Computed tomography. Abdomen. 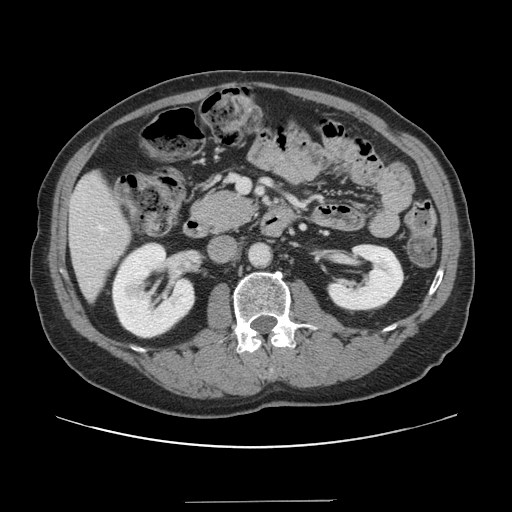
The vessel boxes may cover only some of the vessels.
Annotated regions:
• hepatic vessel: 237,179,247,189; 99,226,102,229